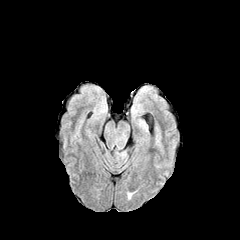
FLAIR magnetic resonance.
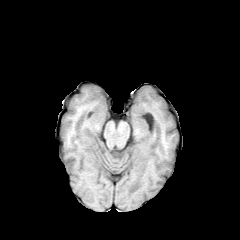
T1-weighted magnetic resonance.
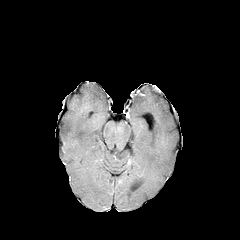
Post-contrast T1-weighted magnetic resonance.
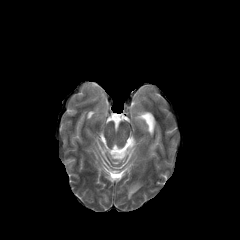
Same slice, T2-weighted MR.
Brain
Findings:
- edema: bbox(114, 146, 126, 160)